FLAIR MRI.
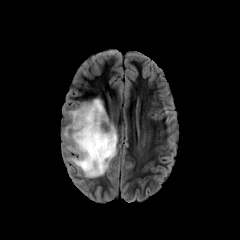
T1-weighted MR.
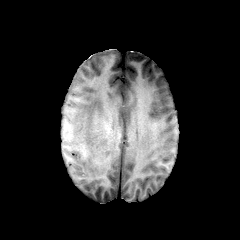
Post-contrast T1-weighted magnetic resonance.
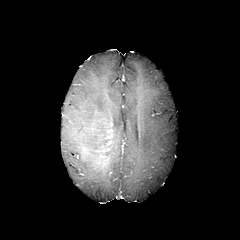
T2-weighted MRI.
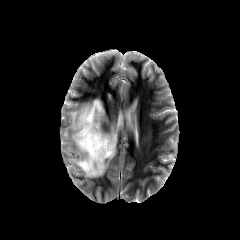
Image size 240x240; Head
Edema: [65, 98, 117, 177].